Slice 109/155 | Brain
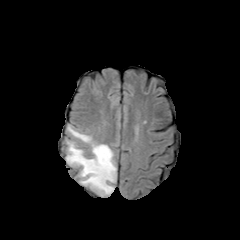
FLAIR MRI.
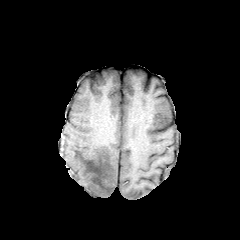
Same slice, T1-weighted magnetic resonance.
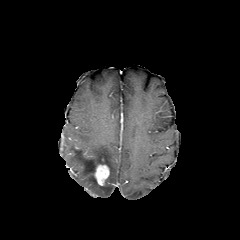
Post-contrast T1-weighted magnetic resonance.
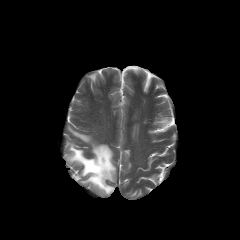
T2-weighted MRI.
<segmentation>
  <non-enhancing_tumor_core>98:180:111:191, 85:156:111:184</non-enhancing_tumor_core>
  <edema>66:124:116:196</edema>
  <enhancing_tumor>94:164:109:185</enhancing_tumor>
</segmentation>